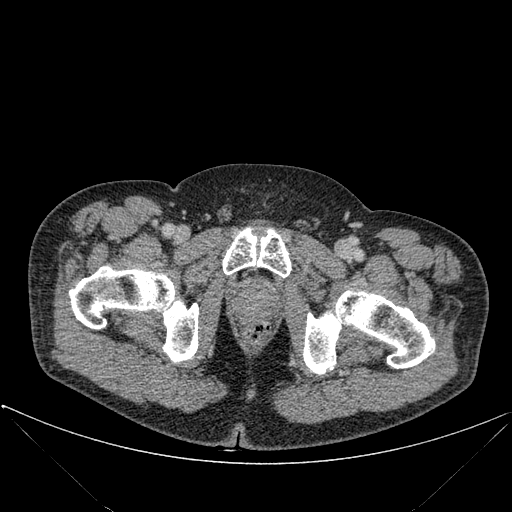 CT image
Annotated regions:
• bone: rect(222, 228, 291, 277); rect(303, 290, 435, 373); rect(69, 266, 198, 361)